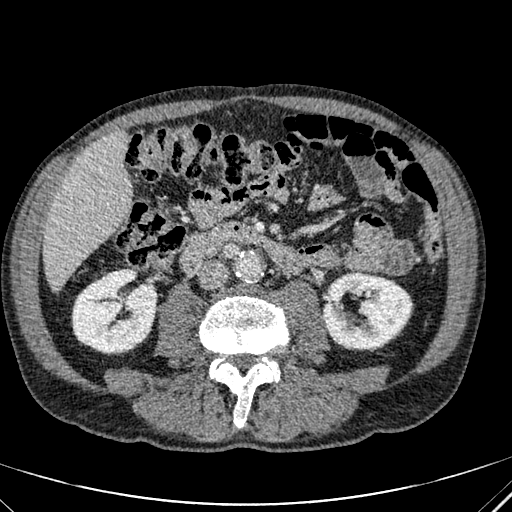

CT scan slice

Kidney: bbox(324, 273, 411, 348); bbox(73, 270, 155, 352).
Liver: bbox(44, 134, 129, 289).